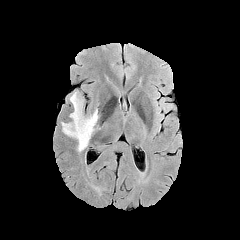
FLAIR MR.
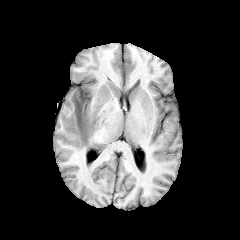
T1-weighted MR image.
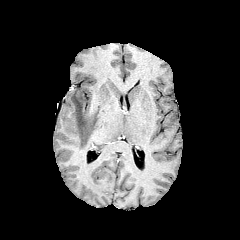
Post-contrast T1-weighted magnetic resonance of the same slice.
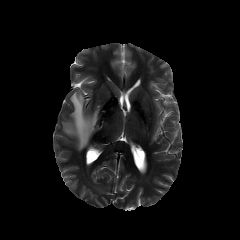
T2-weighted magnetic resonance of the same slice.
Brain.
The edema lies within [x1=61, y1=90, x2=99, y2=151]. The non-enhancing tumor core is bounded by [x1=75, y1=98, x2=83, y2=126].